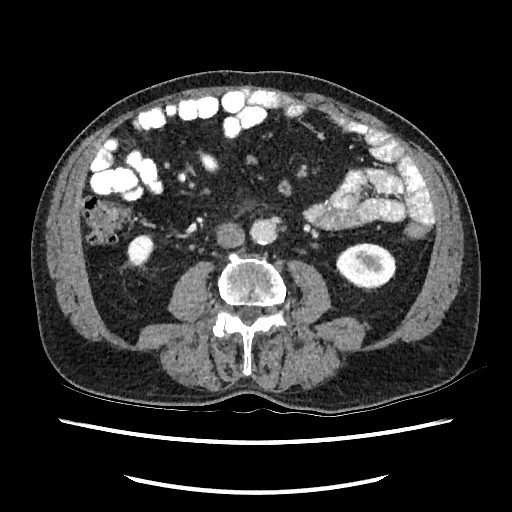

Computed tomography. Abdomen.

kidney: 127, 235, 153, 266; 336, 243, 395, 288